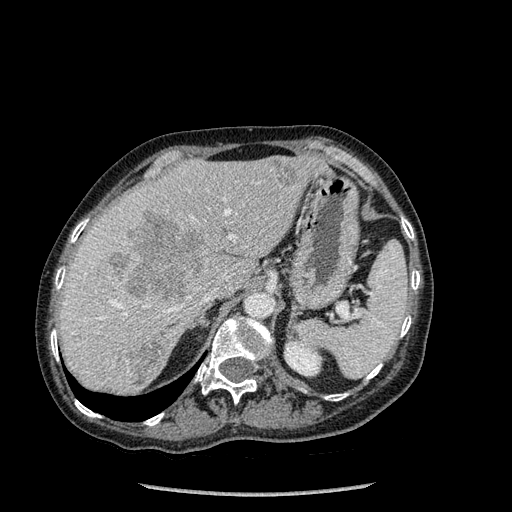

CT image
• liver: x1=60 y1=155 x2=330 y2=395
• kidney: x1=285 y1=342 x2=321 y2=375
• liver lesion: x1=125 y1=213 x2=203 y2=300, x1=274 y1=160 x2=298 y2=185, x1=120 y1=342 x2=163 y2=384, x1=109 y1=253 x2=130 y2=274
• lung: x1=67 y1=367 x2=195 y2=421
• bone: x1=401 y1=217 x2=414 y2=239, x1=50 y1=329 x2=58 y2=361, x1=411 y1=270 x2=419 y2=289, x1=55 y1=266 x2=66 y2=289, x1=366 y1=363 x2=382 y2=380, x1=70 y1=219 x2=88 y2=242, x1=399 y1=316 x2=411 y2=337, x1=195 y1=316 x2=272 y2=403, x1=75 y1=399 x2=101 y2=417, x1=144 y1=413 x2=163 y2=425, x1=324 y1=393 x2=348 y2=400